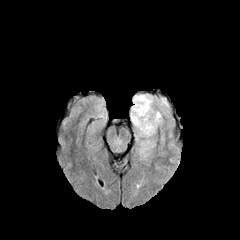
FLAIR MR.
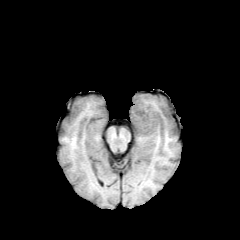
T1-weighted MR image of the same slice.
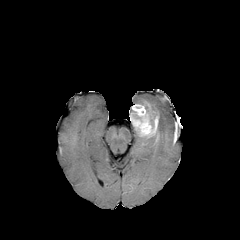
Post-contrast T1-weighted MRI.
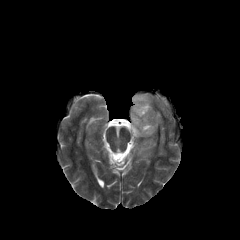
T2-weighted magnetic resonance.
{"non-enhancing_tumor_core": ["x1=136 y1=100 x2=159 y2=128", "x1=129 y1=110 x2=141 y2=119"], "edema": ["x1=133 y1=130 x2=156 y2=160", "x1=132 y1=94 x2=170 y2=126"], "enhancing_tumor": ["x1=129 y1=104 x2=158 y2=137"]}